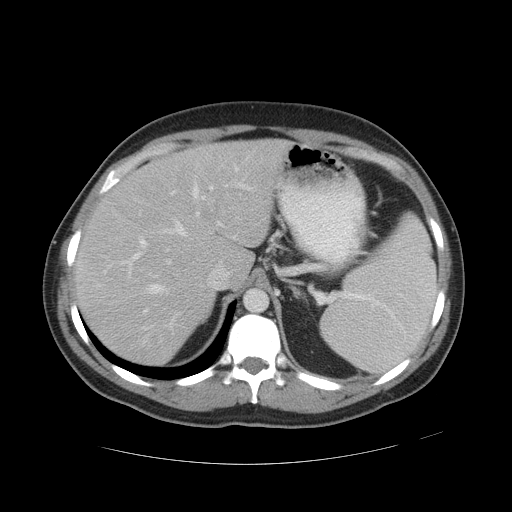

Computed tomography. Image size 512x512. Abdomen.

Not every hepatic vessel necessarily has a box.
Segmented structures:
• hepatic vessel (principal 15 of 17): <box>160,221,185,235</box>, <box>196,212,199,215</box>, <box>150,284,167,293</box>, <box>140,239,145,245</box>, <box>202,196,205,199</box>, <box>236,183,250,189</box>, <box>235,165,238,170</box>, <box>250,189,254,191</box>, <box>145,326,152,328</box>, <box>121,253,140,276</box>, <box>144,309,147,311</box>, <box>217,222,223,226</box>, <box>209,186,212,190</box>, <box>166,259,170,263</box>, <box>192,181,198,198</box>